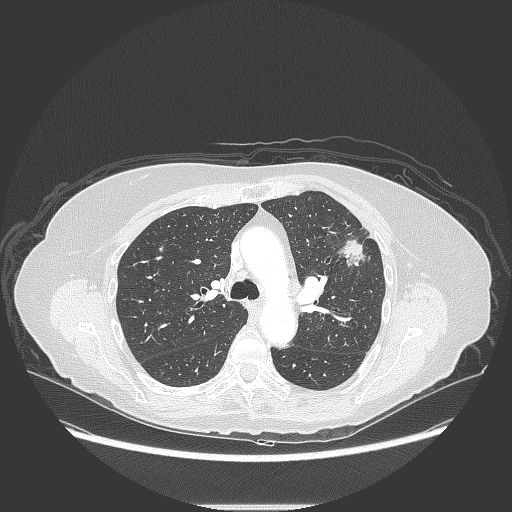
CT slice

<segmentation>
  <lung_tumor>{"x1": 337, "y1": 237, "x2": 369, "y2": 267}</lung_tumor>
</segmentation>